Liver, CT image

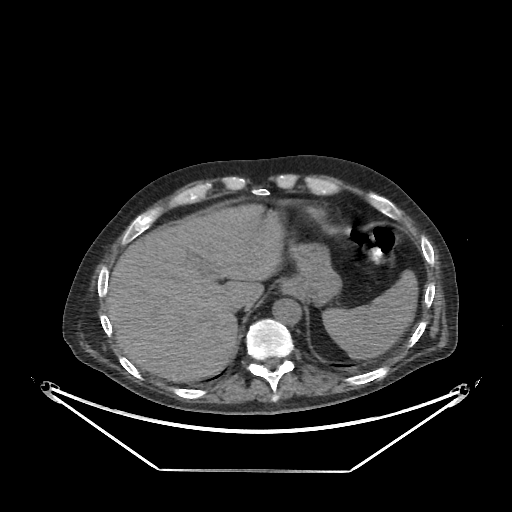

liver:
  - 100, 206, 283, 381